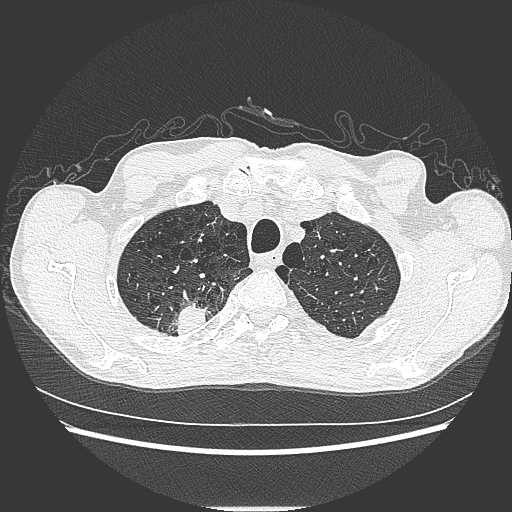 512x512 | Lung | CT
The lung tumor is bounded by 165, 297, 212, 335.